Field of view 38x48 mm. Magnetic resonance. Slice index 16.

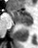
The anterior hippocampus is at x1=9, y1=10, x2=31, y2=21. The posterior hippocampus is at x1=19, y1=22, x2=31, y2=26.